Liver. Image size 512x512. Slice index 57. CT image. Field of view 382x382 mm. 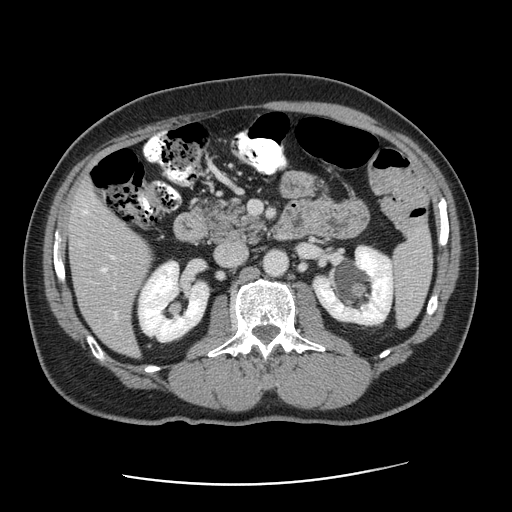

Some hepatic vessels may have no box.
hepatic vessel: (102,268,106,270), (115,312,118,319), (84,211,86,212)